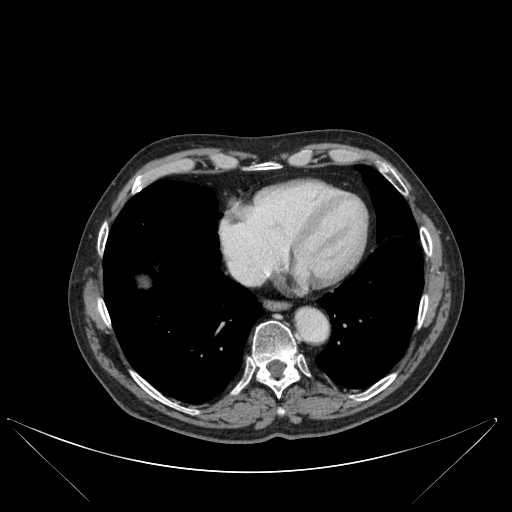 CT image

2 lung regions are located at 316,165,423,388; 103,181,262,403. 10 bone regions are located at 251,164,279,169; 420,227,432,255; 131,372,177,407; 390,170,398,182; 355,374,395,400; 98,302,110,324; 132,175,146,192; 418,296,428,326; 232,321,310,397; 98,223,107,253.